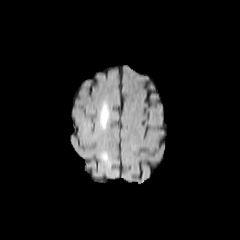
FLAIR MR.
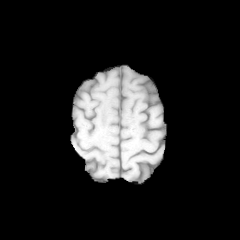
Same slice, T1-weighted magnetic resonance.
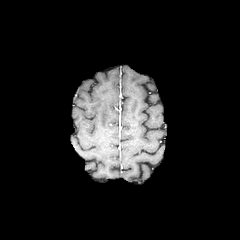
Post-contrast T1-weighted MRI.
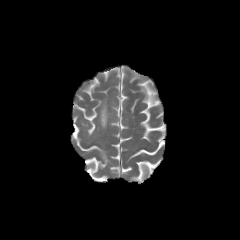
Same slice, T2-weighted MR.
edema:
  - 101,151,107,161
  - 100,102,108,128